Image size 512x512, Computed tomography, Pelvis, Slice 51/422 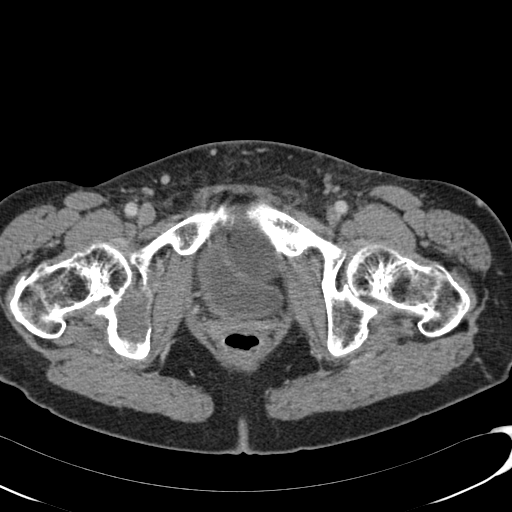 Urinary bladder — (193, 222, 283, 328).